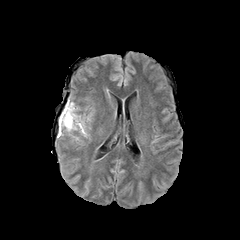
FLAIR magnetic resonance.
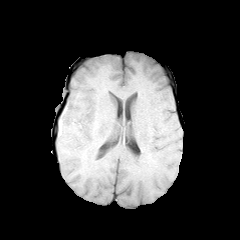
T1-weighted MR image of the same slice.
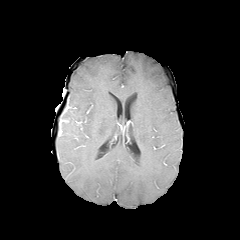
Post-contrast T1-weighted MR of the same slice.
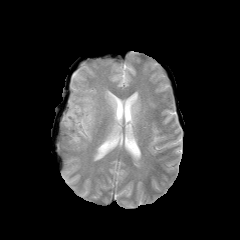
T2-weighted MR image.
Brain
<segmentation>
  <edema>x1=58, y1=98, x2=93, y2=142</edema>
</segmentation>